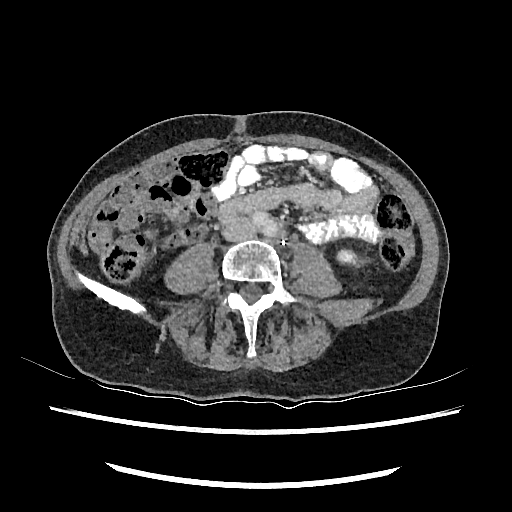 Computed tomography | Abdomen
<segmentation>
  <kidney>bbox=[341, 253, 351, 260]</kidney>
</segmentation>